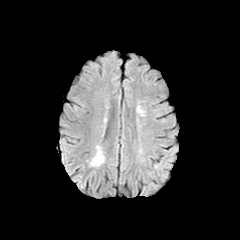
FLAIR MRI.
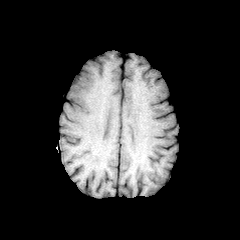
T1-weighted MRI of the same slice.
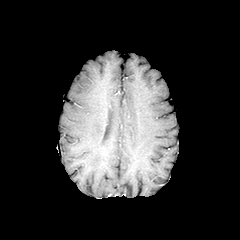
Post-contrast T1-weighted MRI of the same slice.
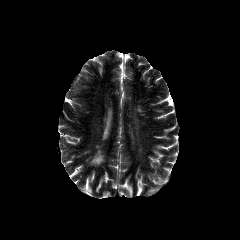
Same slice, T2-weighted MR image.
240x240 px
The edema lies within 91 152 103 165.